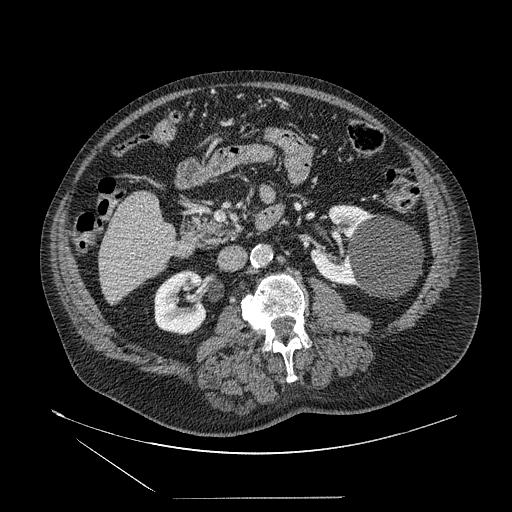 Image size 512x512; CT; Abdomen
Annotated regions:
• pancreas: rect(188, 214, 236, 248)